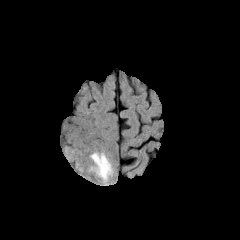
FLAIR magnetic resonance.
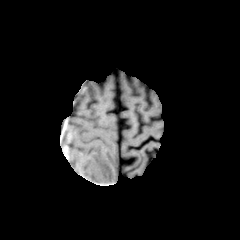
Same slice, T1-weighted magnetic resonance.
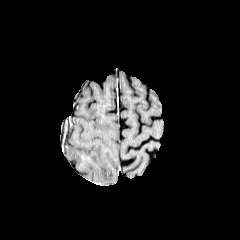
Post-contrast T1-weighted magnetic resonance.
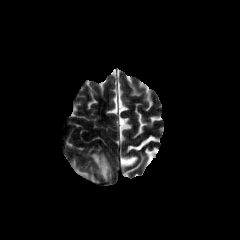
T2-weighted MR image.
Brain; 240x240
<segmentation>
  <edema>x1=91 y1=152 x2=110 y2=178</edema>
</segmentation>